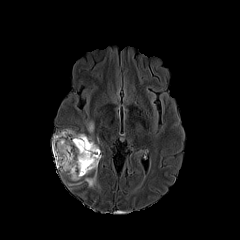
FLAIR MR.
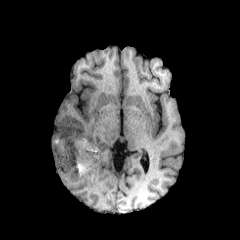
T1-weighted MR image of the same slice.
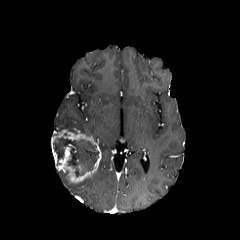
Post-contrast T1-weighted magnetic resonance.
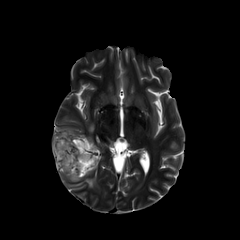
T2-weighted MR of the same slice.
Brain
<segmentation>
  <edema>(83, 174, 99, 188), (85, 120, 94, 133)</edema>
  <enhancing_tumor>(52, 130, 101, 182)</enhancing_tumor>
  <non-enhancing_tumor_core>(53, 136, 99, 177)</non-enhancing_tumor_core>
</segmentation>